Pelvis, CT scan slice 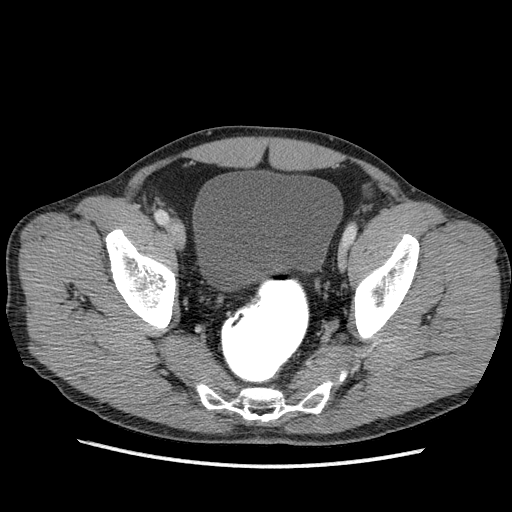

<segmentation>
  <urinary_bladder>192:170:342:291</urinary_bladder>
</segmentation>